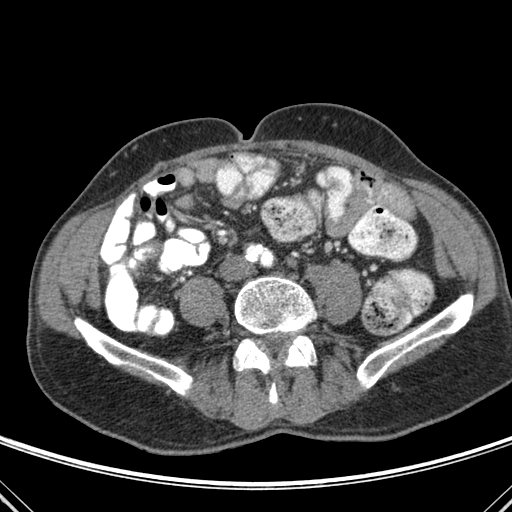
CT slice. 512x512 px. Bone: 74,318,192,394; 357,294,473,388; 234,339,271,373; 280,336,315,366; 269,382,277,405; 235,276,316,334.